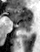 Medial temporal lobe, Magnetic resonance
The anterior hippocampus is bounded by (9, 8, 31, 21). The posterior hippocampus is at (18, 22, 31, 32).